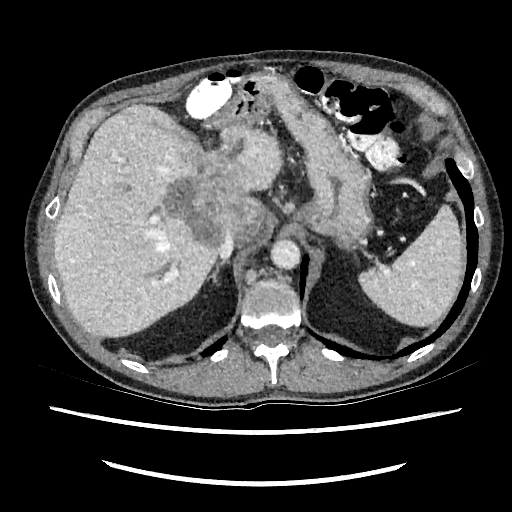 Image size 512x512. Liver. CT.
Liver lesion = [x1=163, y1=146, x2=264, y2=247].
Liver = [x1=53, y1=106, x2=282, y2=336].